320x320, MRI slice, Field of view 400 mm wide, 1.37 mm slice spacing, Slice 78/122
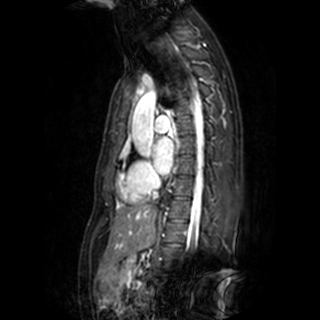
Left atrium: {"x1": 152, "y1": 137, "x2": 173, "y2": 174}.